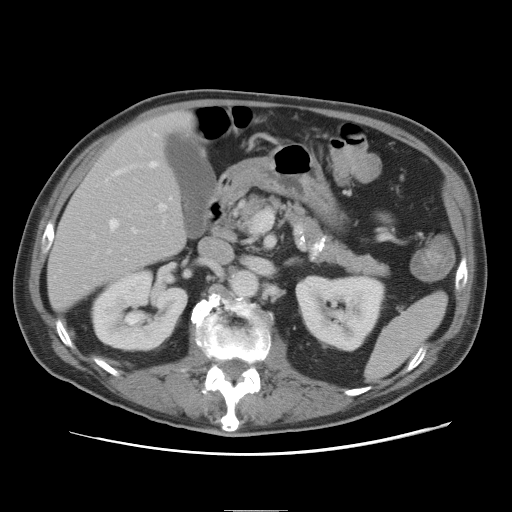
CT | Liver
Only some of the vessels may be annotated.
Hepatic vessel = 106:179:108:181, 108:250:110:252, 85:286:87:288, 170:198:171:199, 110:220:118:229, 132:228:136:232, 115:170:122:174, 164:217:165:223, 155:134:157:135, 151:162:157:167, 168:113:188:119, 160:204:166:211.